Slice 93/155; 240x240 px; Brain
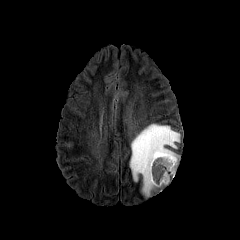
FLAIR MR image.
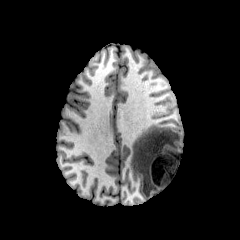
T1-weighted MR.
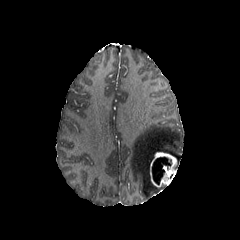
Post-contrast T1-weighted MR image.
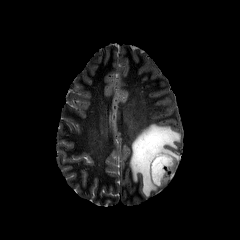
T2-weighted MR image.
The enhancing tumor is at rect(149, 152, 177, 186). 2 non-enhancing tumor core regions appear at rect(151, 157, 171, 185); rect(155, 183, 166, 192). The edema is bounded by rect(129, 124, 179, 196).